Lung. Slice index 254. CT.

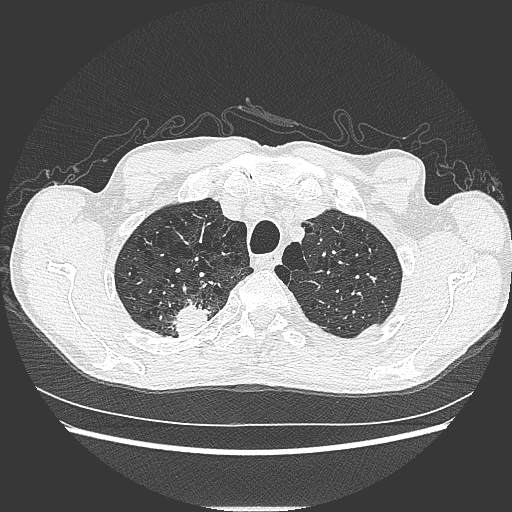

Lung tumor = (165,299,215,338).